CT slice | Slice 222 of 407
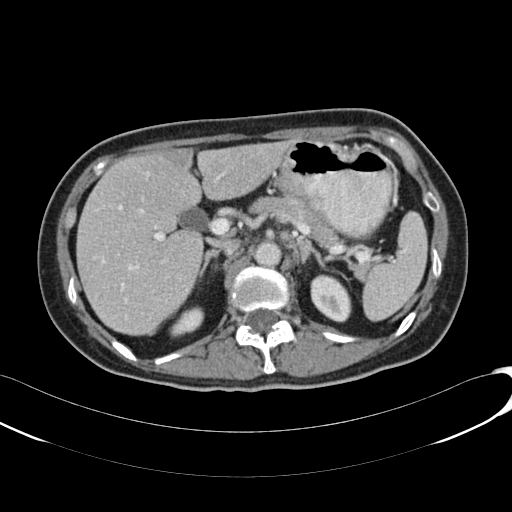

The liver is at (77,142,293,333). 2 kidney regions are located at (175,311,201,332), (312,277,348,320). The liver lesion is bounded by (163,151,189,165).